Slice 55/113 | CT slice | Image size 512x512

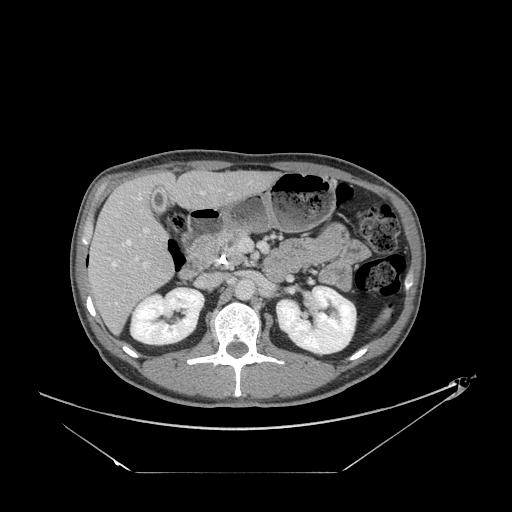

Pancreas: bounding box (x1=196, y1=227, x2=249, y2=259).